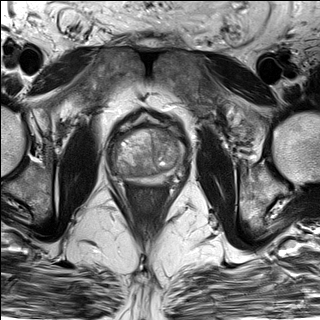
T2-weighted MR.
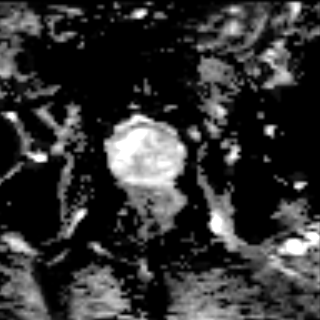
ADC MRI.
320x320 px
<segmentation>
  <prostate_peripheral_zone>(left=111, top=140, right=185, bottom=184)</prostate_peripheral_zone>
  <prostate_transition_zone>(left=115, top=127, right=179, bottom=175)</prostate_transition_zone>
</segmentation>